CT scan slice; 512x512; Slice 90 of 366

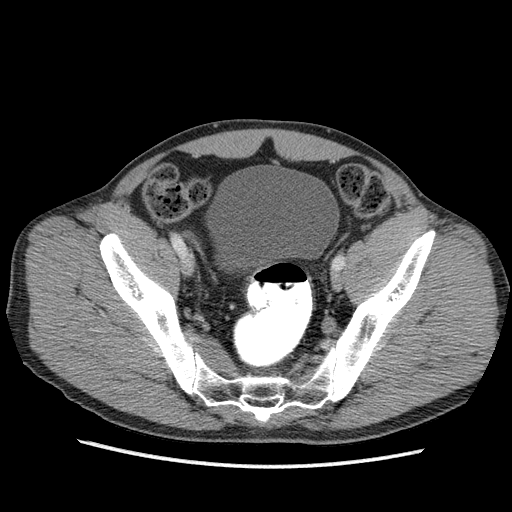
Urinary bladder: bounding box (x1=206, y1=165, x2=339, y2=271).